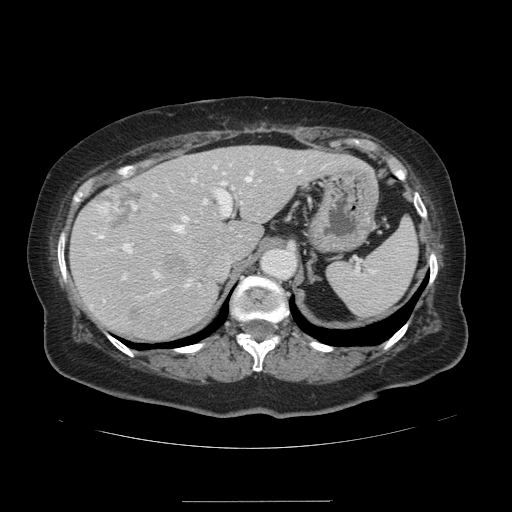 Liver; CT slice
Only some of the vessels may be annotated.
Findings:
• hepatic vessel (largest 15 of 16): box(298, 170, 300, 171); box(152, 193, 156, 195); box(122, 243, 130, 252); box(215, 188, 230, 214); box(153, 271, 159, 276); box(221, 181, 225, 184); box(279, 168, 281, 169); box(213, 165, 215, 167); box(95, 233, 102, 237); box(191, 178, 195, 180); box(122, 274, 125, 277); box(202, 198, 206, 202); box(181, 215, 186, 222); box(173, 225, 183, 230); box(246, 170, 251, 180)
• liver tumor: box(99, 183, 144, 233); box(165, 258, 179, 269)